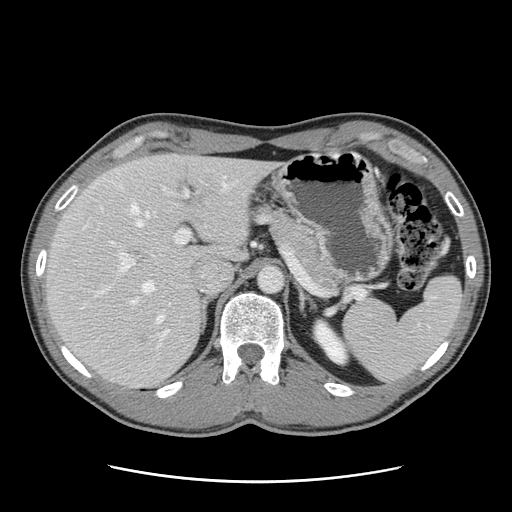
512x512 | CT
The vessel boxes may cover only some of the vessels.
partial: true
hepatic_vessel:
  # 15 of 17 shown
  - [x1=174, y1=229, x2=189, y2=243]
  - [x1=162, y1=187, x2=166, y2=190]
  - [x1=129, y1=203, x2=138, y2=213]
  - [x1=157, y1=315, x2=162, y2=321]
  - [x1=158, y1=329, x2=168, y2=340]
  - [x1=136, y1=221, x2=142, y2=225]
  - [x1=96, y1=288, x2=107, y2=294]
  - [x1=145, y1=212, x2=154, y2=216]
  - [x1=110, y1=242, x2=113, y2=244]
  - [x1=130, y1=299, x2=137, y2=303]
  - [x1=142, y1=281, x2=153, y2=291]
  - [x1=182, y1=190, x2=188, y2=197]
  - [x1=120, y1=253, x2=134, y2=271]
  - [x1=222, y1=176, x2=224, y2=178]
  - [x1=221, y1=183, x2=227, y2=190]